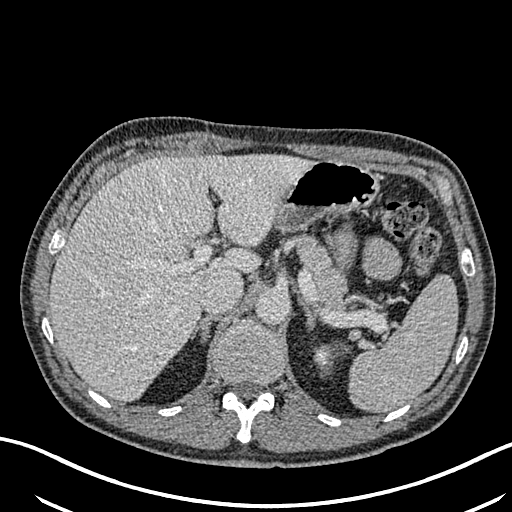

Abdomen; CT
<segmentation>
  <kidney>x1=318, y1=352, x2=325, y2=360</kidney>
  <liver>x1=49, y1=155, x2=312, y2=400</liver>
</segmentation>